FLAIR MR image.
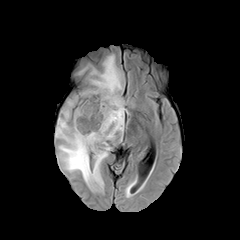
T1-weighted MR.
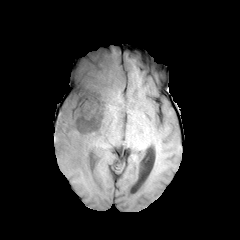
Post-contrast T1-weighted magnetic resonance.
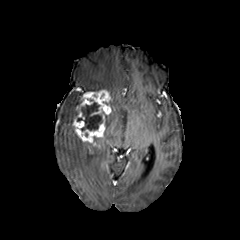
T2-weighted magnetic resonance.
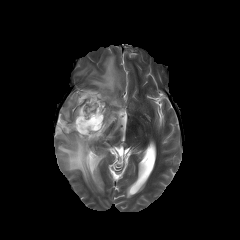
The edema is located at rect(55, 55, 127, 185). 2 non-enhancing tumor core regions appear at rect(81, 102, 103, 130); rect(72, 88, 112, 123). The enhancing tumor lies within rect(72, 90, 110, 142).